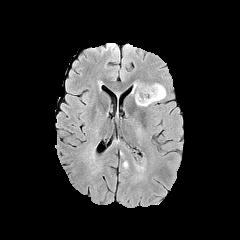
FLAIR MR image.
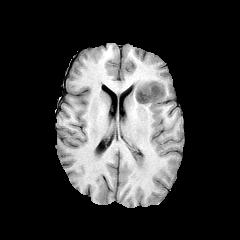
T1-weighted MR of the same slice.
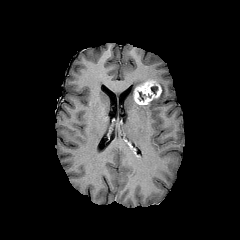
Post-contrast T1-weighted MR image.
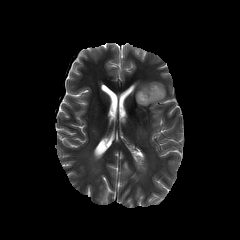
T2-weighted MR image of the same slice.
240x240 px
2 non-enhancing tumor core regions appear at bbox(151, 83, 158, 95); bbox(137, 91, 151, 101). The enhancing tumor is at bbox(134, 80, 161, 104). 3 edema regions are located at bbox(137, 83, 166, 106); bbox(133, 156, 146, 175); bbox(129, 81, 142, 95).